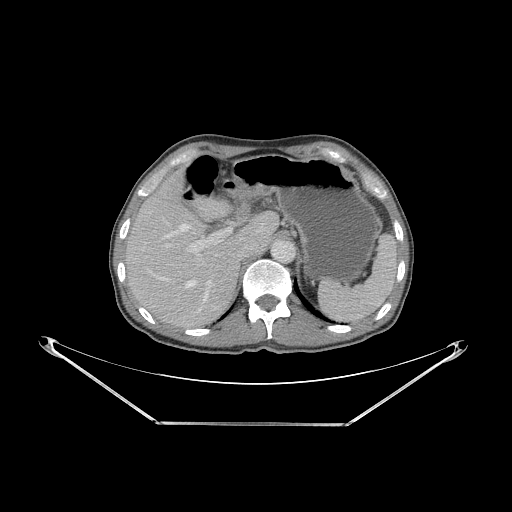

CT

Bone — (139,308,154,323), (243,260,290,338), (186,329,209,335), (138,188,147,195), (118,263,124,281), (328,325,350,332), (394,221,402,240), (397,261,404,280), (120,219,129,238), (376,303,390,319).
Lung — (294,277,334,322), (218,304,233,320).
Liver — (127,168,278,326).